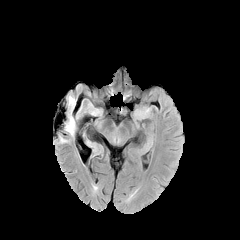
FLAIR MRI.
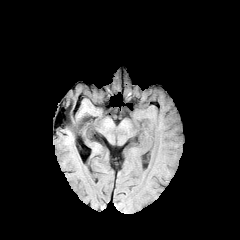
T1-weighted magnetic resonance.
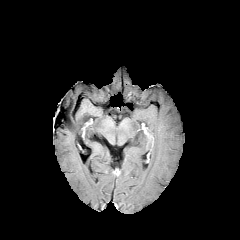
Post-contrast T1-weighted MR of the same slice.
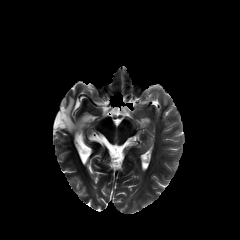
Same slice, T2-weighted MR image.
Image size 240x240, Head
The edema is at 64,96,79,136. The non-enhancing tumor core is at 64,118,71,126.